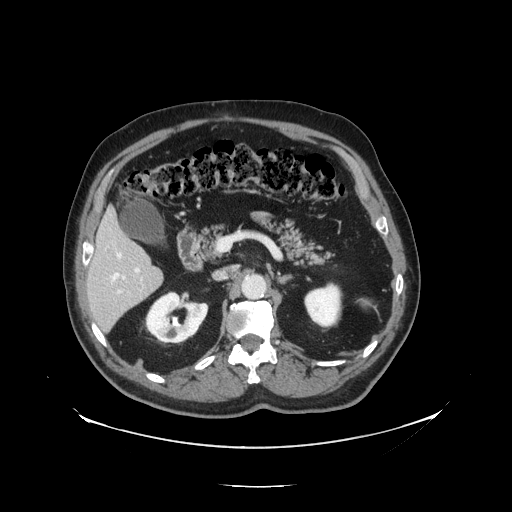 Computed tomography

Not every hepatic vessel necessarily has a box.
hepatic_vessel:
  - 118:291:121:293
  - 112:273:125:281
  - 135:269:139:272
  - 117:253:121:257